FLAIR MR image.
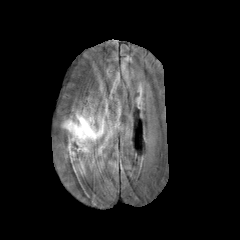
T1-weighted magnetic resonance.
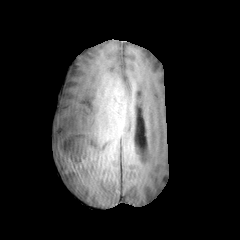
Post-contrast T1-weighted magnetic resonance.
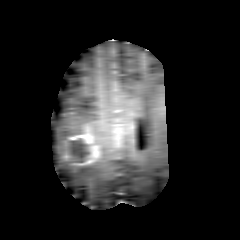
T2-weighted MR image.
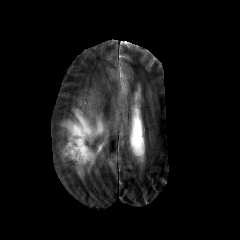
Enhancing tumor = [70, 132, 99, 163].
Edema = [62, 105, 104, 139].
Non-enhancing tumor core = [66, 138, 92, 165].